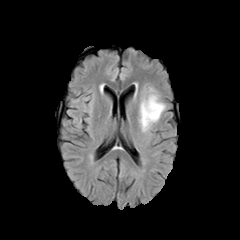
FLAIR MR.
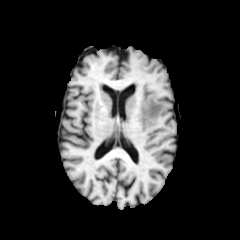
T1-weighted MR.
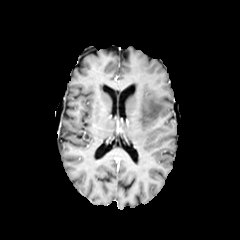
Post-contrast T1-weighted MR image.
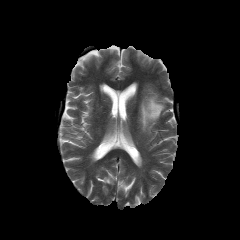
T2-weighted MR image of the same slice.
240x240 px.
Edema = [140, 95, 164, 131].